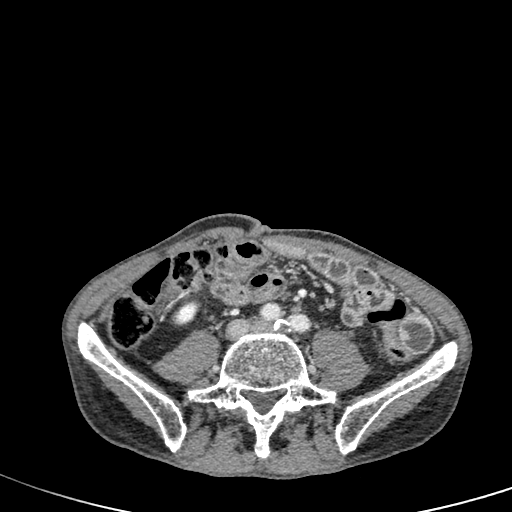 CT scan slice.

kidney: <box>176,303,196,322</box>